Brain, 240x240 px, Slice 80 of 155
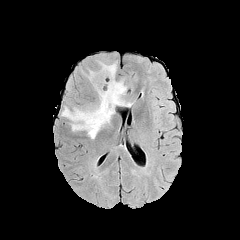
FLAIR MR image.
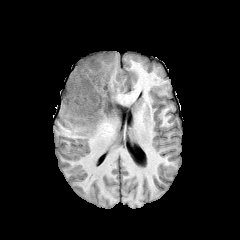
T1-weighted MRI.
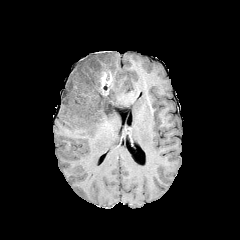
Post-contrast T1-weighted MR of the same slice.
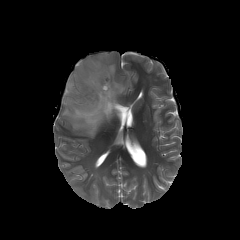
T2-weighted MRI.
The edema is located at <box>61,57,133,138</box>. The non-enhancing tumor core is at <box>97,70,117,111</box>. The enhancing tumor appears at <box>101,72,112,95</box>.